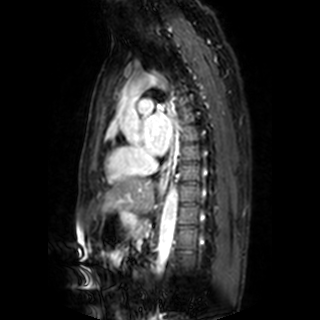 MR | 320x320 px | Heart
left_atrium:
  - rect(143, 107, 172, 156)